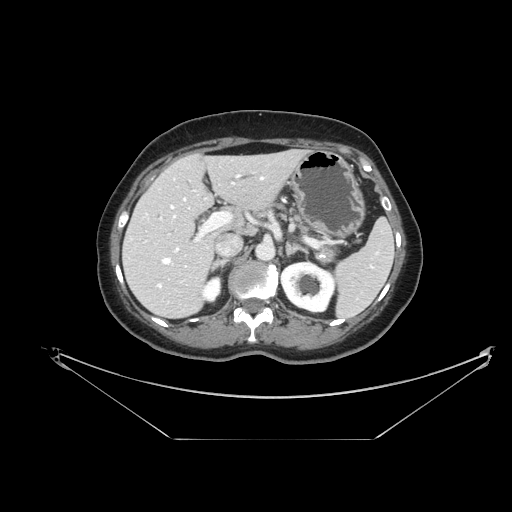 Image size 512x512; CT image
pancreas:
  - [x1=294, y1=213, x2=338, y2=263]